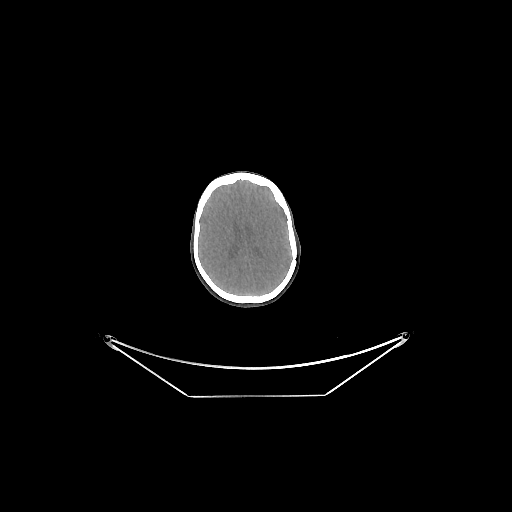 Computed tomography, Brain

brain:
  - 198, 180, 292, 295